Field of view 372x372 mm, CT, Abdomen, Slice 100 of 134, Image size 512x512

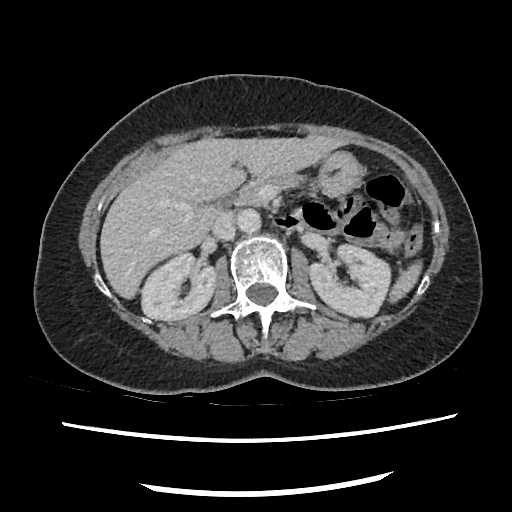
Findings:
- pancreas: [237, 176, 302, 205]